Abdomen; Slice 325/811; CT 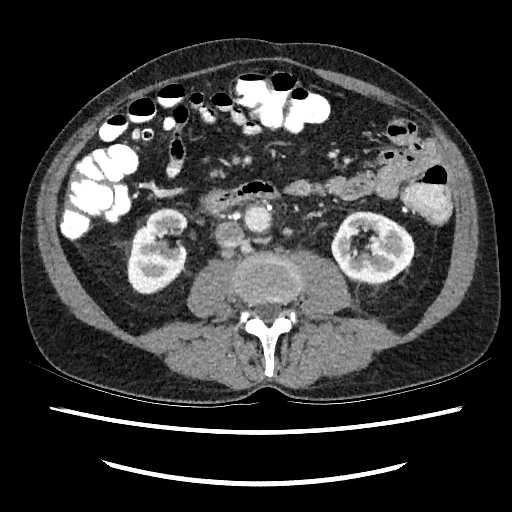 Segmented structures:
* kidney: (128, 210, 186, 292), (332, 212, 413, 282)